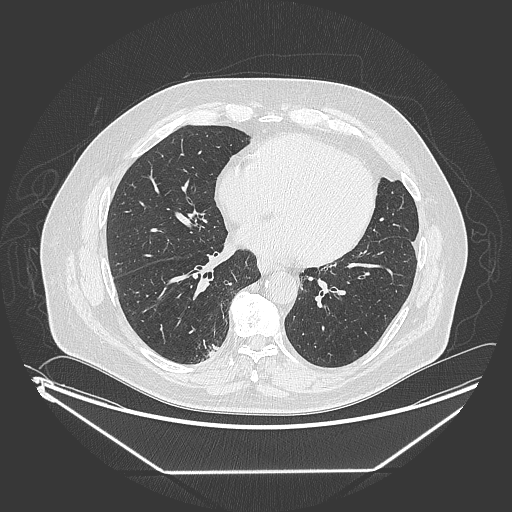 CT slice. 512x512.
Lung tumor: <bbox>205, 344, 220, 358</bbox>.